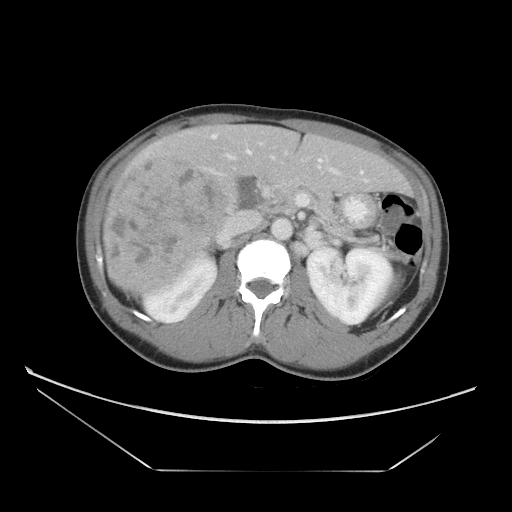
CT | 512x512 | Liver
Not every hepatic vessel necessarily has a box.
The liver tumor is bounded by x1=103 y1=147 x2=237 y2=293. 3 hepatic vessel regions are bounded by x1=319 y1=159 x2=321 y2=161, x1=245 y1=149 x2=251 y2=154, x1=225 y1=154 x2=235 y2=159.